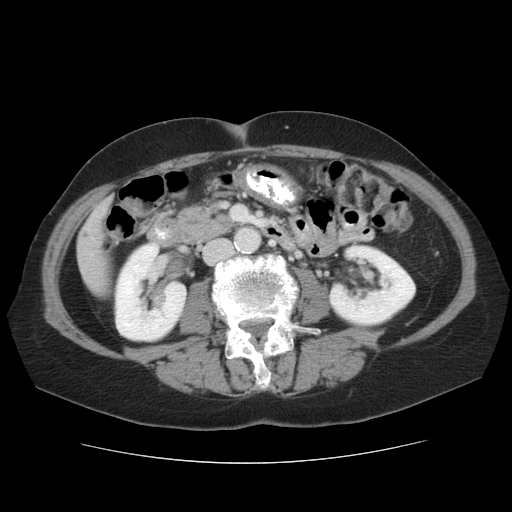

Computed tomography
- kidney: x1=330, y1=246, x2=414, y2=324; x1=116, y1=242, x2=185, y2=340
- bone: x1=213, y1=253, x2=320, y2=389
- liver: x1=77, y1=196, x2=112, y2=296